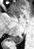

MR image.

posterior hippocampus: [8,36,23,43]